Slice index 16 | CT scan slice | Abdomen

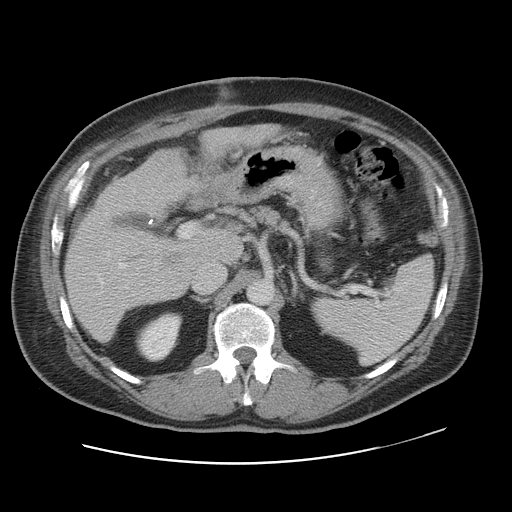

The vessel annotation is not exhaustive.
hepatic vessel: l=154, t=260, r=157, b=263; l=119, t=263, r=127, b=268; l=141, t=259, r=143, b=260; l=172, t=247, r=176, b=248; l=123, t=281, r=128, b=288; l=176, t=190, r=179, b=193; l=98, t=278, r=103, b=287; l=149, t=212, r=152, b=213 | liver tumor: l=159, t=249, r=184, b=272